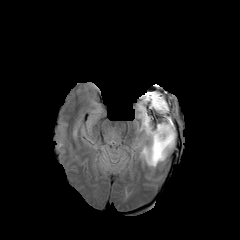
FLAIR MR image.
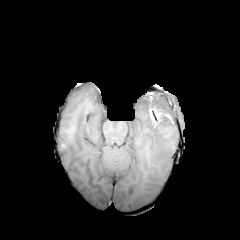
T1-weighted MRI of the same slice.
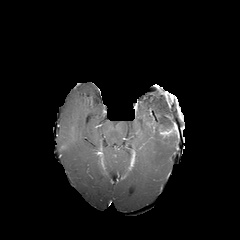
Same slice, post-contrast T1-weighted magnetic resonance.
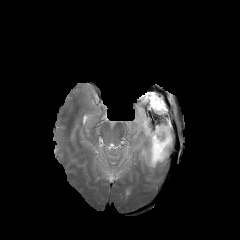
T2-weighted MRI.
Brain. Image size 240x240.
non-enhancing tumor core: <box>144,120,170,133</box>, <box>135,109,143,123</box> | enhancing tumor: <box>160,128,171,135</box> | edema: <box>100,91,175,170</box>